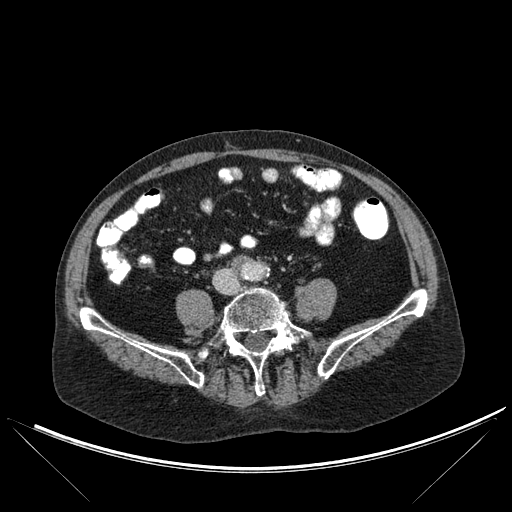
Computed tomography
<segmentation>
  <bone>x1=318, y1=289, x2=427, y2=378; x1=221, y1=289, x2=307, y2=395; x1=80, y1=307, x2=203, y2=387</bone>
</segmentation>